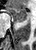
MRI slice. Anterior hippocampus = bbox(7, 7, 27, 22).